CT, Abdomen, Slice 25 of 30 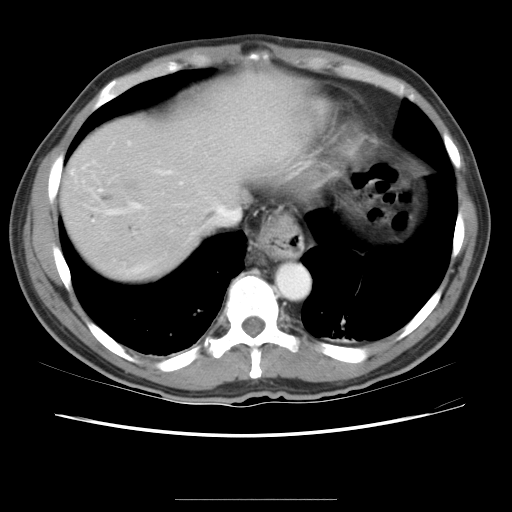
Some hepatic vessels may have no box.
Annotated regions:
- hepatic vessel: (157, 170, 170, 173), (104, 202, 140, 214), (209, 203, 239, 223), (128, 142, 129, 143), (205, 197, 209, 198)
- liver tumor: (117, 176, 142, 203)